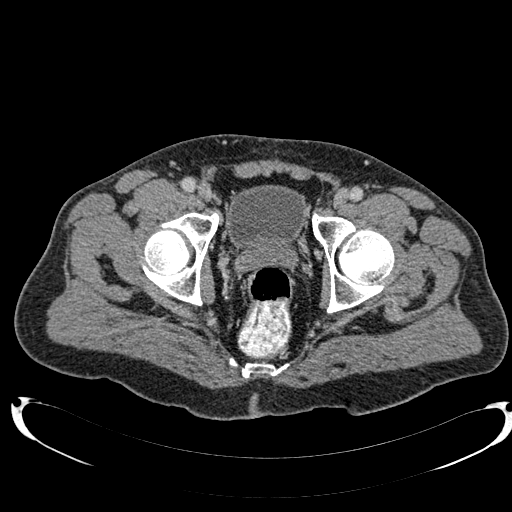
512x512 px; CT slice
The urinary bladder is bounded by {"x1": 227, "y1": 185, "x2": 307, "y2": 257}.